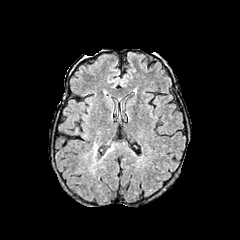
FLAIR MRI.
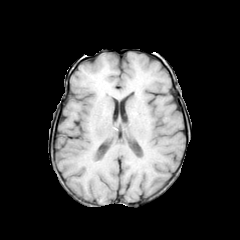
T1-weighted MRI of the same slice.
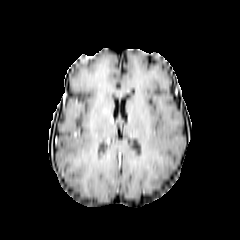
Post-contrast T1-weighted MR.
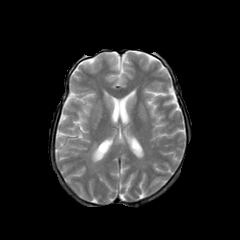
T2-weighted magnetic resonance of the same slice.
Head
Annotated regions:
- edema: 87, 141, 117, 165